Slice 97 of 155, 240x240
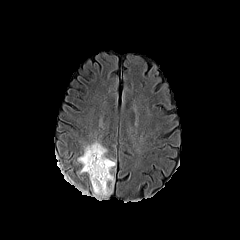
FLAIR MR.
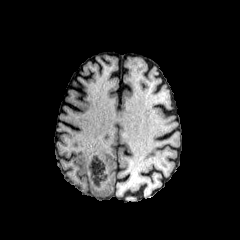
T1-weighted MR image.
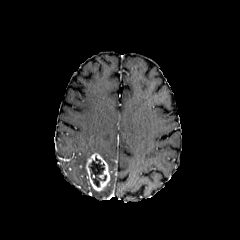
Same slice, post-contrast T1-weighted MR image.
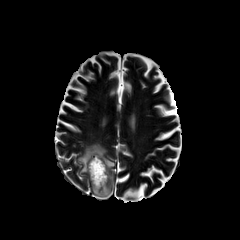
Same slice, T2-weighted MR.
The non-enhancing tumor core appears at {"x1": 88, "y1": 155, "x2": 107, "y2": 187}. 2 edema regions are bounded by {"x1": 93, "y1": 175, "x2": 113, "y2": 196}, {"x1": 78, "y1": 142, "x2": 115, "y2": 174}. The enhancing tumor appears at {"x1": 85, "y1": 153, "x2": 110, "y2": 191}.